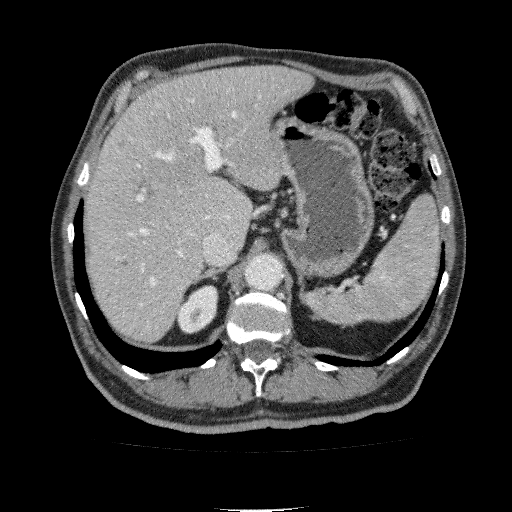 CT scan slice
* kidney: 178,287,216,332
* liver: 87,67,314,342